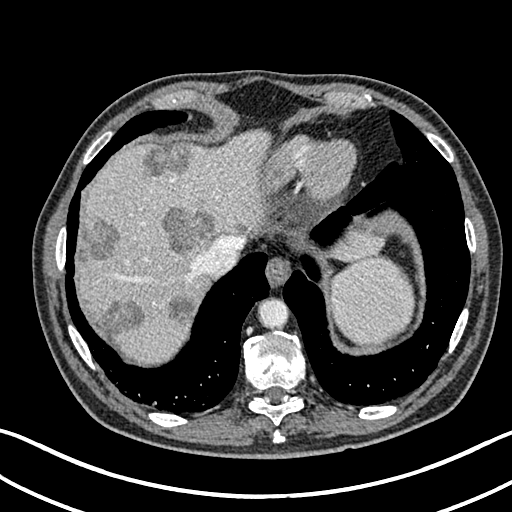

CT.

liver:
  - (x1=332, y1=232, x2=383, y2=261)
  - (x1=77, y1=130, x2=266, y2=362)
focal_liver_lesion:
  - (x1=100, y1=302, x2=143, y2=331)
  - (x1=144, y1=148, x2=190, y2=174)
  - (x1=83, y1=220, x2=117, y2=259)
  - (x1=170, y1=296, x2=193, y2=325)
  - (x1=79, y1=254, x2=87, y2=262)
  - (x1=164, y1=207, x2=214, y2=253)